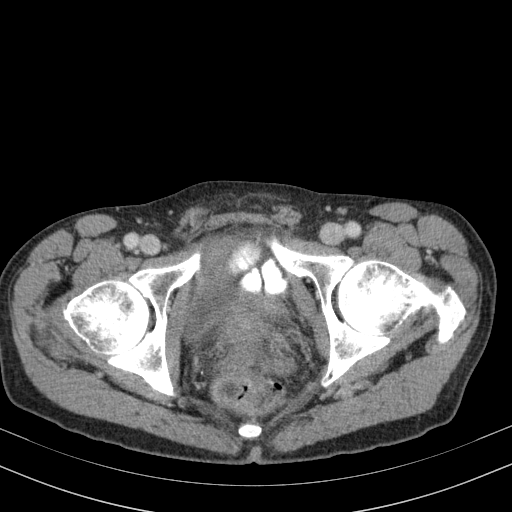 Computed tomography. Pelvis.

<segmentation>
  <urinary_bladder>x1=180 y1=243 x2=286 y2=344</urinary_bladder>
</segmentation>